Slice 587/671. 512x512 px. Image width 370 mm. CT scan slice.
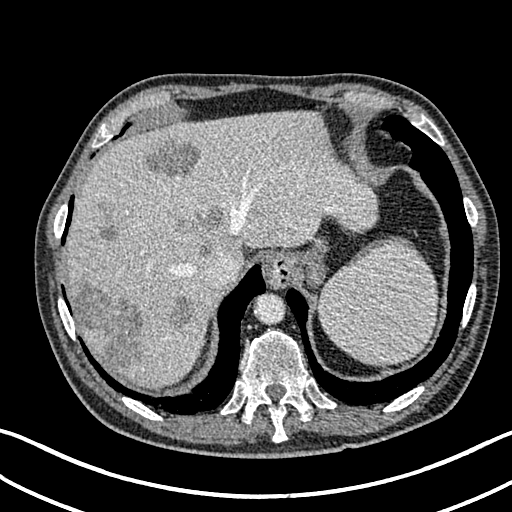
Segmented structures:
- liver: bbox(65, 111, 378, 387); bbox(79, 327, 105, 359)
- hepatic lesion: bbox(168, 296, 195, 329); bbox(101, 213, 116, 239); bbox(178, 221, 194, 230); bbox(199, 208, 223, 230); bbox(147, 142, 199, 176); bbox(73, 282, 143, 366)